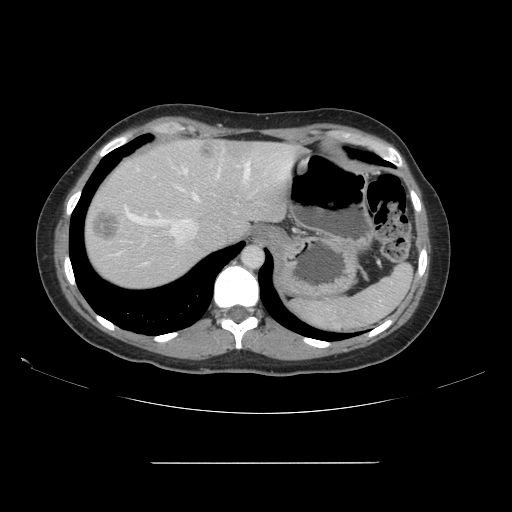 Computed tomography
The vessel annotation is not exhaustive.
Segmented structures:
• hepatic vessel: box=[221, 158, 223, 161]; box=[238, 160, 250, 182]; box=[112, 252, 120, 255]; box=[192, 194, 198, 200]; box=[172, 166, 173, 167]; box=[217, 166, 220, 177]; box=[246, 184, 248, 186]; box=[144, 262, 147, 264]; box=[125, 207, 196, 243]; box=[178, 166, 187, 174]
• liver tumor: box=[200, 144, 220, 159]; box=[93, 214, 119, 241]